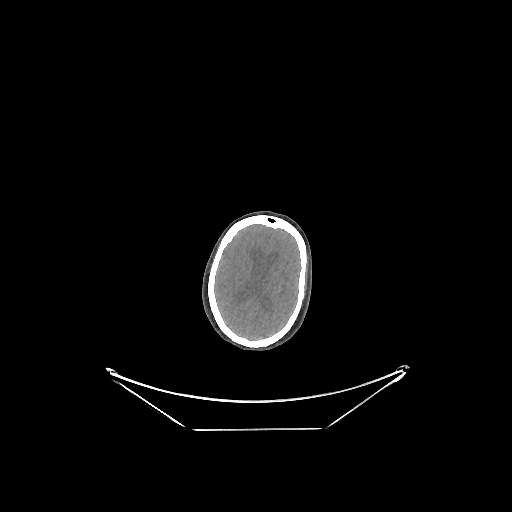 512x512 px, Head, CT slice

• brain: left=214, top=224, right=300, bottom=340